Image size 240x240; Slice index 112
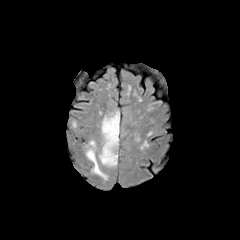
FLAIR MR image.
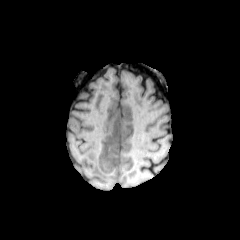
T1-weighted MR image of the same slice.
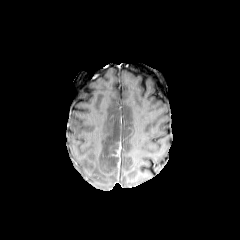
Same slice, post-contrast T1-weighted magnetic resonance.
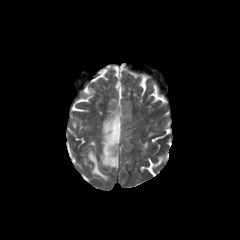
T2-weighted MR image.
The enhancing tumor is located at box(115, 142, 121, 167). 2 edema regions appear at box(86, 140, 108, 180); box(98, 109, 120, 167). The non-enhancing tumor core is at box(109, 141, 119, 164).